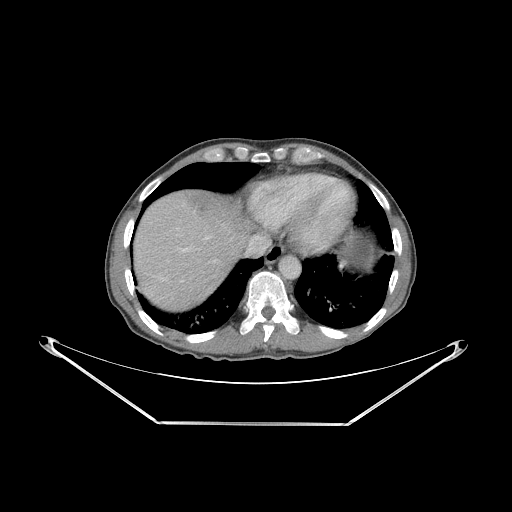

CT scan slice. Liver.
Liver — (133, 189, 250, 314).
Lung — (148, 258, 264, 333), (294, 174, 394, 328), (143, 162, 258, 210).
Bone — (125, 269, 133, 294), (186, 332, 214, 342), (392, 228, 401, 254), (138, 310, 161, 334), (389, 270, 397, 292), (124, 219, 133, 247), (252, 153, 269, 161), (140, 179, 159, 200), (243, 272, 296, 341), (319, 327, 346, 338), (364, 309, 385, 330), (371, 185, 388, 208).